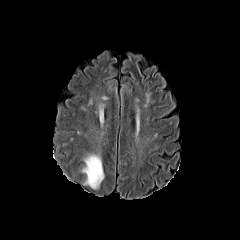
FLAIR magnetic resonance.
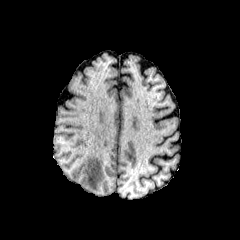
T1-weighted magnetic resonance of the same slice.
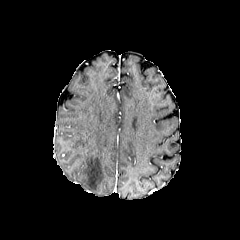
Post-contrast T1-weighted MRI.
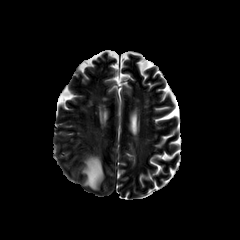
T2-weighted MR.
The edema is located at box=[83, 155, 103, 189].